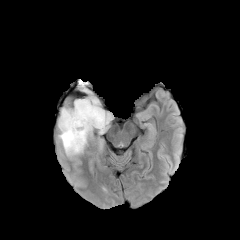
FLAIR MR.
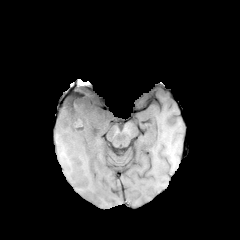
T1-weighted MRI.
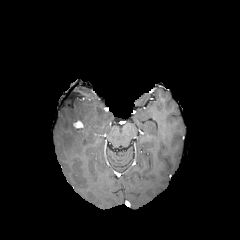
Post-contrast T1-weighted MR.
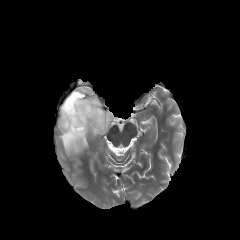
T2-weighted MRI of the same slice.
240x240 px. Brain.
Enhancing tumor: 73,120,83,128.
Edema: 76,86,90,99; 58,99,113,157.
Non-enhancing tumor core: 63,92,97,131.